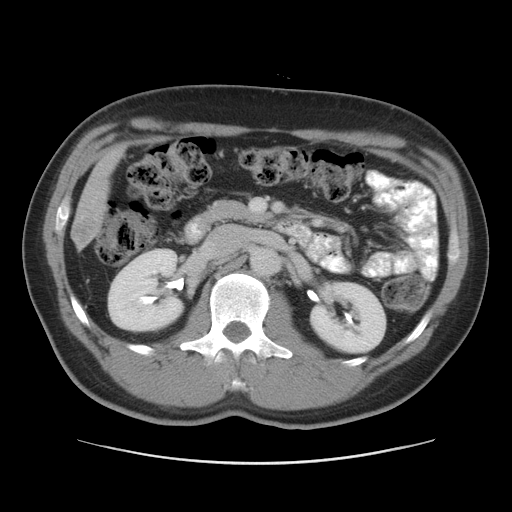

Image size 512x512; CT image
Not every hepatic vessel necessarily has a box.
<segmentation>
  <liver_tumor>bbox=[73, 216, 98, 243]</liver_tumor>
</segmentation>